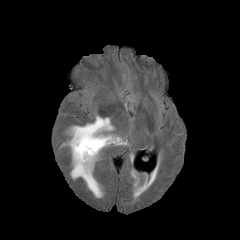
FLAIR MRI.
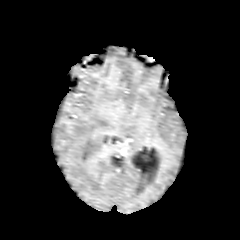
T1-weighted MRI.
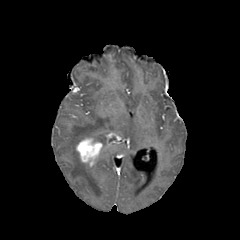
Post-contrast T1-weighted magnetic resonance of the same slice.
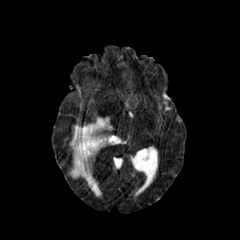
T2-weighted MR image.
Brain
The enhancing tumor is at (72,134,105,171). 2 edema regions appear at (68,116,113,149), (71,150,101,197).